FLAIR magnetic resonance.
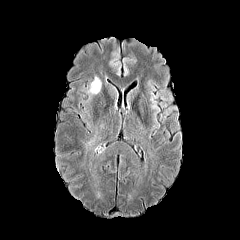
T1-weighted MR.
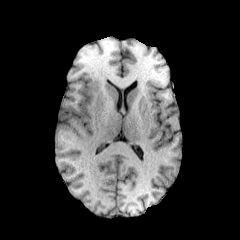
Post-contrast T1-weighted MR.
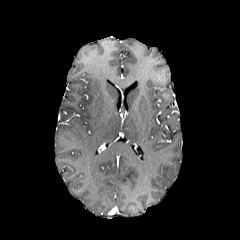
T2-weighted MRI.
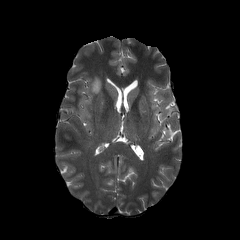
Head
edema:
  - <box>83,76,101,98</box>